Slice 501/836 | Liver | Field of view 344 mm wide, 0.80 mm slice spacing | Computed tomography | 512x512 px

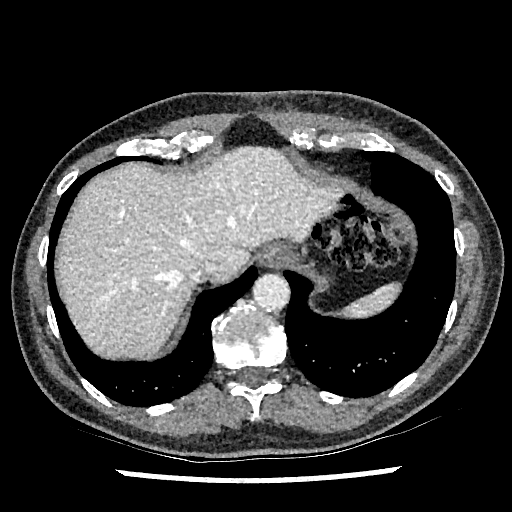 The liver is at x1=58, y1=146, x2=341, y2=356.